FLAIR MR image.
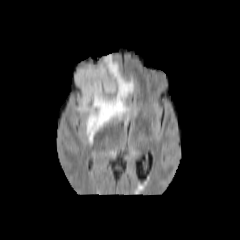
T1-weighted MR.
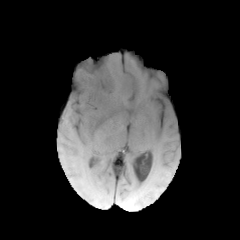
Post-contrast T1-weighted MRI.
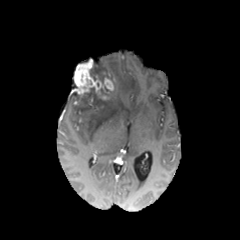
T2-weighted MR.
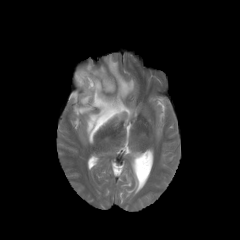
Brain
Edema = bbox=[73, 54, 133, 142].
Non-enhancing tumor core = bbox=[90, 60, 117, 96]; bbox=[72, 87, 110, 111].
Enhancing tumor = bbox=[73, 59, 114, 99].